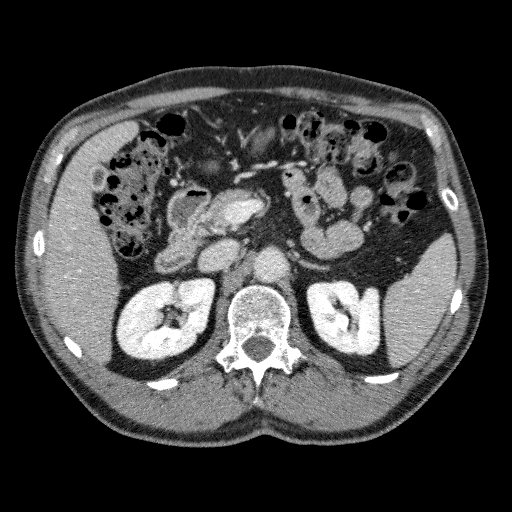

512x512; Computed tomography

Liver: (left=43, top=122, right=137, bottom=361), (left=174, top=239, right=200, bottom=249).
Kidney: (left=308, top=282, right=378, bottom=353), (left=117, top=279, right=213, bottom=358).